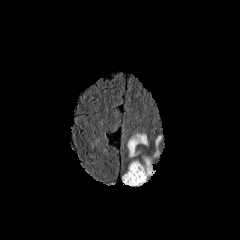
FLAIR MRI.
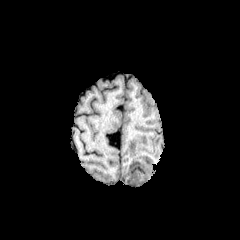
Same slice, T1-weighted MR.
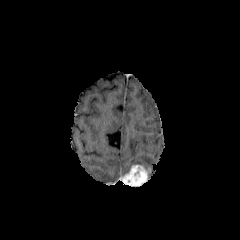
Post-contrast T1-weighted magnetic resonance of the same slice.
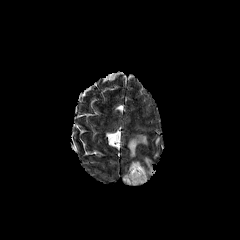
Same slice, T2-weighted MR image.
Head
Edema: bounding box [142, 157, 155, 174], [127, 133, 148, 157].
Enhancing tumor: bounding box [122, 165, 147, 186].